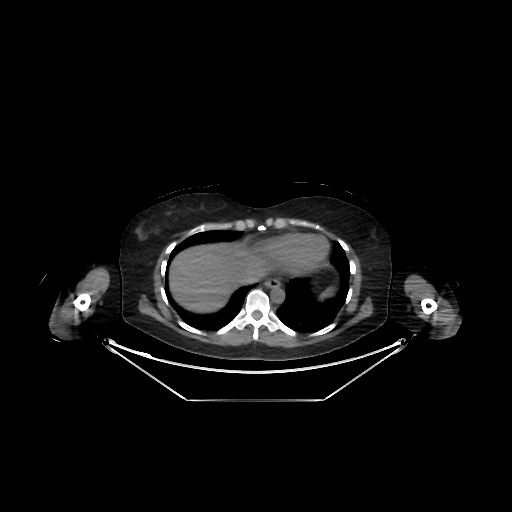
CT scan slice | Image size 512x512

The liver is bounded by 169, 239, 269, 312.